CT scan slice. 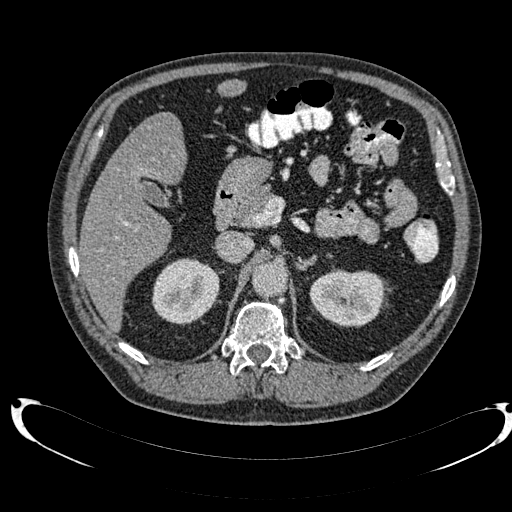

kidney:
  - (152, 258, 219, 324)
  - (310, 270, 384, 326)
focal_liver_lesion:
  - (151, 114, 180, 138)
liver:
  - (80, 116, 186, 331)
  - (217, 80, 246, 96)